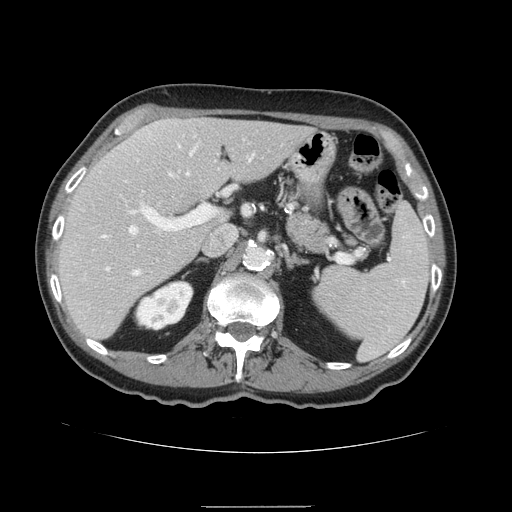 Computed tomography.
The spleen is located at <bbox>314, 204, 430, 361</bbox>.